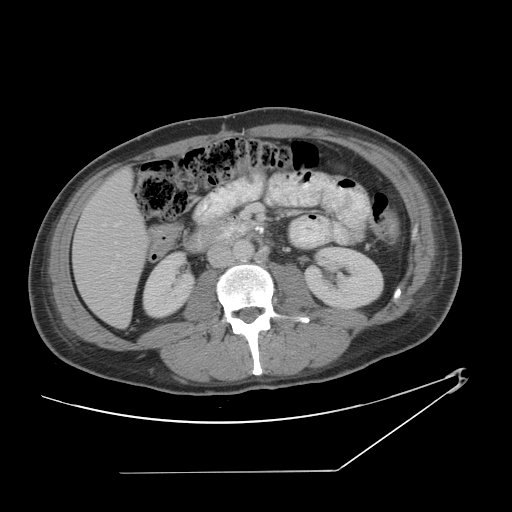

Liver; CT slice
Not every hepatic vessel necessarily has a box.
Hepatic vessel: bounding box [x1=117, y1=255, x2=120, y2=258], [x1=103, y1=224, x2=106, y2=226], [x1=110, y1=265, x2=114, y2=271], [x1=115, y1=222, x2=121, y2=227].